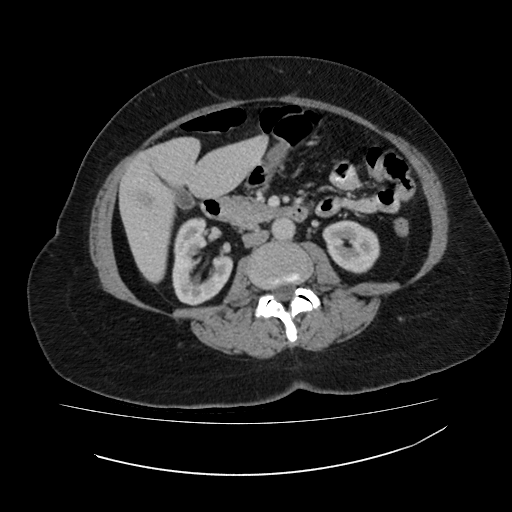

Image size 512x512; CT slice
Segmented structures:
- hepatic lesion: rect(128, 187, 154, 209)
- kidney: rect(323, 221, 379, 272); rect(172, 218, 231, 304)
- liver: rect(120, 136, 266, 280)